FLAIR magnetic resonance.
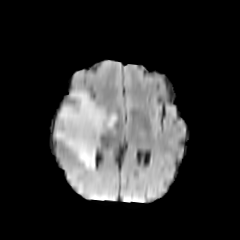
T1-weighted MR.
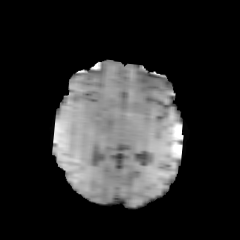
Post-contrast T1-weighted MR.
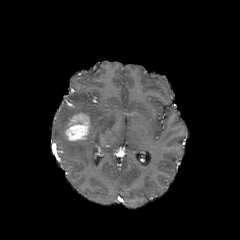
T2-weighted MR.
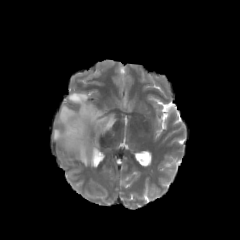
240x240. Head.
enhancing_tumor:
  - x1=64 y1=113 x2=91 y2=141
edema:
  - x1=53 y1=92 x2=117 y2=168